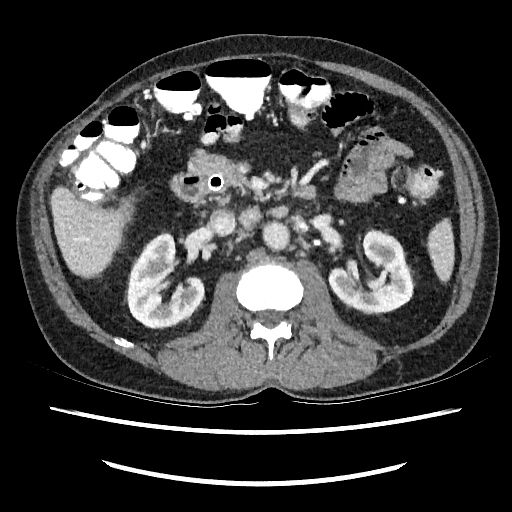
Abdomen; CT scan slice; Image size 512x512

Kidney: box(128, 234, 203, 327); box(329, 231, 412, 311).
Liver: box(51, 188, 126, 276).